Field of view 350x350 mm; Liver; CT slice; 512x512 px 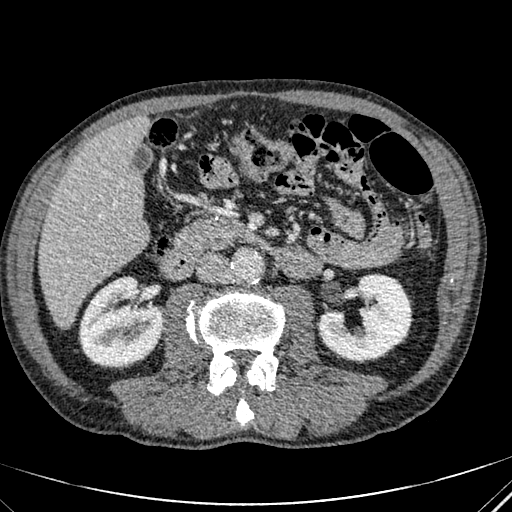

kidney: {"x1": 320, "y1": 275, "x2": 410, "y2": 359}, {"x1": 81, "y1": 277, "x2": 161, "y2": 365} | liver: {"x1": 39, "y1": 116, "x2": 147, "y2": 328}